Slice 16/155, Abdomen, Computed tomography 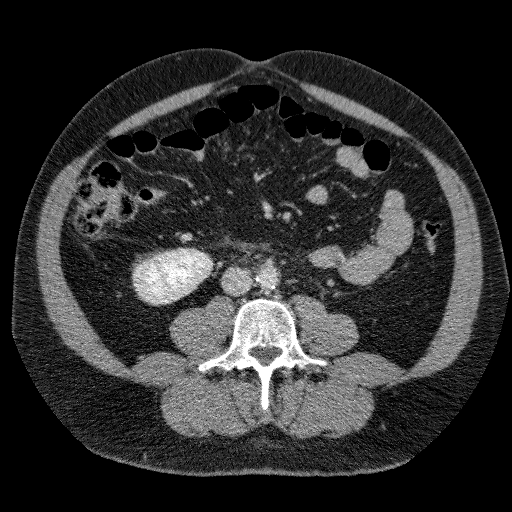
The kidney is located at left=134, top=249, right=211, bottom=303.